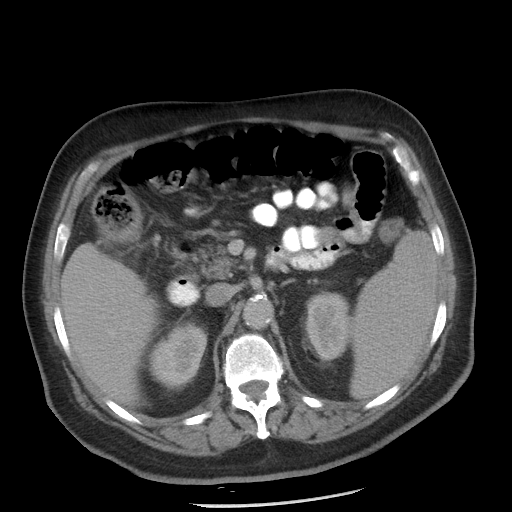
CT image.

The colon tumor lies within {"x1": 100, "y1": 213, "x2": 141, "y2": 241}.